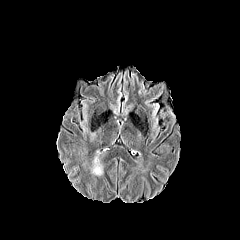
FLAIR MR.
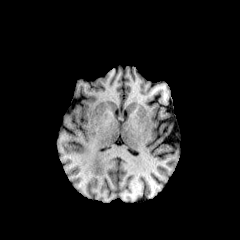
T1-weighted magnetic resonance.
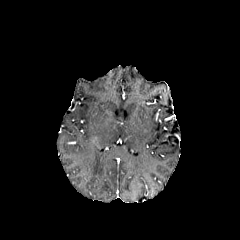
Same slice, post-contrast T1-weighted magnetic resonance.
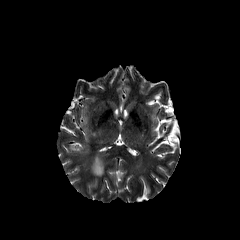
T2-weighted MR.
Head
* edema: 90 155 103 176